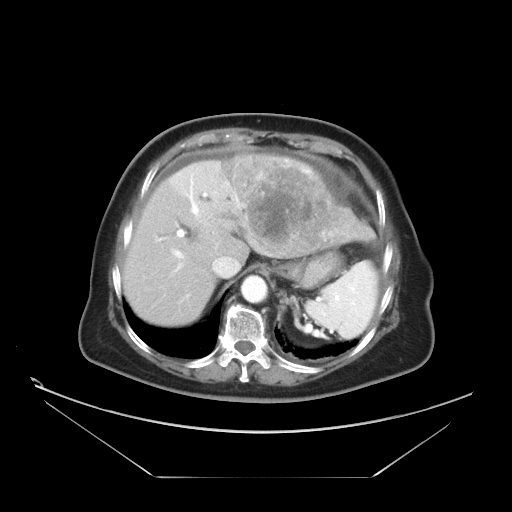
CT scan slice, 512x512
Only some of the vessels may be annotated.
Segmented structures:
- liver tumor: box(221, 155, 347, 257)
- hepatic vessel: box(177, 230, 183, 237); box(174, 252, 183, 257); box(190, 188, 198, 215); box(213, 258, 223, 272); box(177, 266, 179, 268)